Image width 335 mm | Slice index 185 | CT image 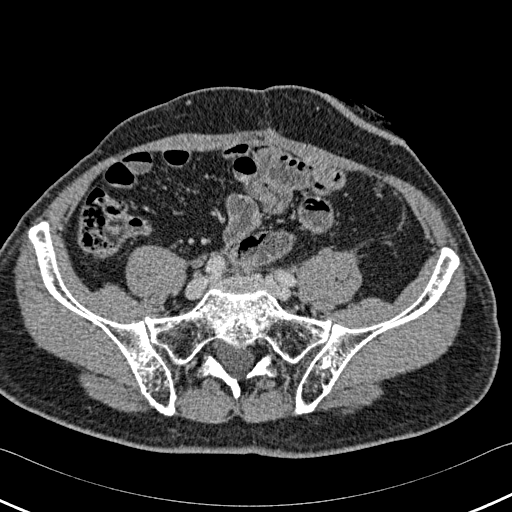 Bone: <bbox>247, 356, 273, 377</bbox>, <bbox>29, 222, 458, 415</bbox>, <bbox>203, 356, 239, 398</bbox>.